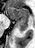

MRI slice
Posterior hippocampus at (left=16, top=22, right=27, bottom=31).
Anterior hippocampus at (left=7, top=6, right=28, bottom=21).